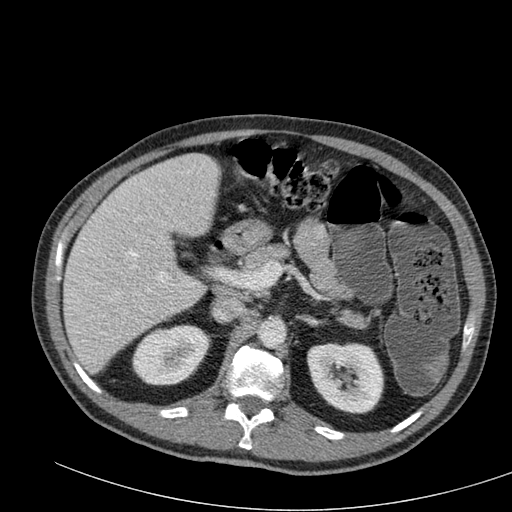
512x512; Liver; CT scan slice
{"liver": ["x1=63 y1=154 x2=218 y2=373"], "kidney": ["x1=133 y1=326 x2=208 y2=384", "x1=308 y1=344 x2=382 y2=412"]}